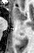

Image size 34x53 | MRI
posterior hippocampus: (x1=20, y1=32, x2=22, y2=34), (x1=20, y1=21, x2=22, y2=24) | anterior hippocampus: (x1=15, y1=6, x2=26, y2=20)